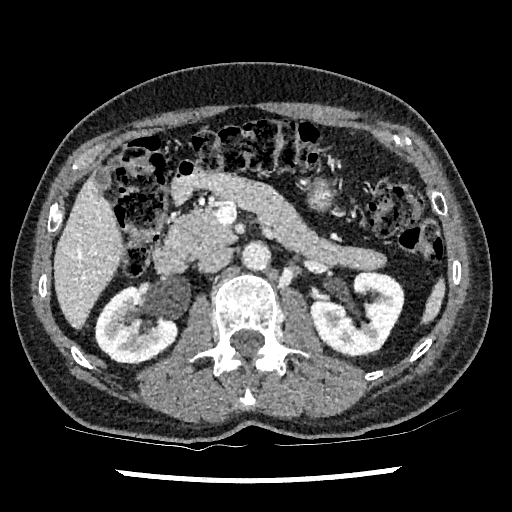 CT slice. Liver.
Kidney = bbox(312, 273, 403, 354); bbox(96, 288, 176, 362).
Liver = bbox(55, 174, 124, 327).